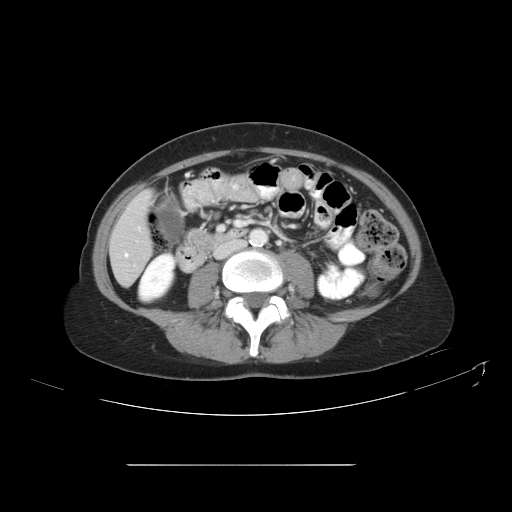

CT | Image size 512x512 | Liver
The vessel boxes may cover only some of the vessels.
hepatic_vessel:
  - [125, 253, 127, 256]
  - [138, 228, 140, 230]